Brain
FLAIR MR.
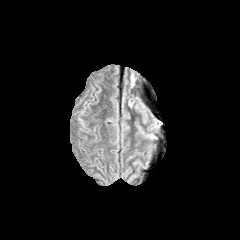
T1-weighted MRI.
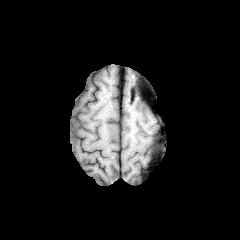
Post-contrast T1-weighted MR image.
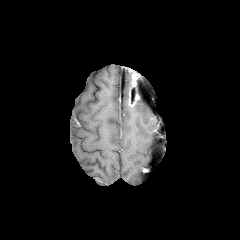
T2-weighted magnetic resonance.
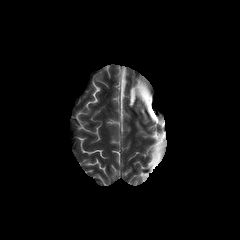
Edema: bounding box box(135, 103, 147, 122); box(140, 130, 156, 139); box(129, 86, 136, 100).